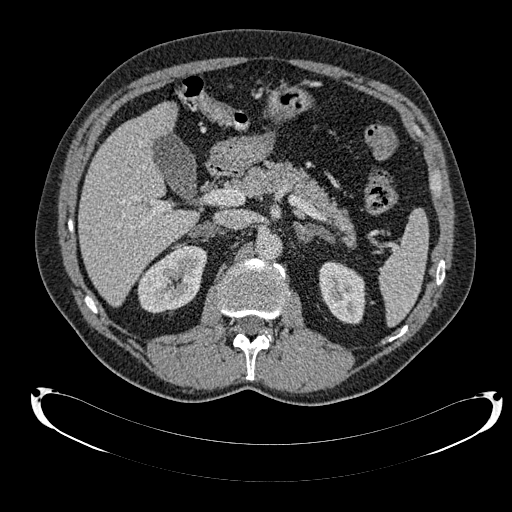
CT | 512x512 px

Liver — x1=79, y1=103, x2=197, y2=305.
Kidney — x1=320, y1=262, x2=364, y2=322; x1=138, y1=246, x2=206, y2=312.